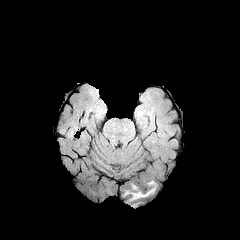
FLAIR magnetic resonance.
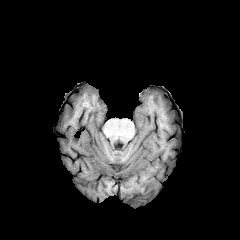
T1-weighted magnetic resonance of the same slice.
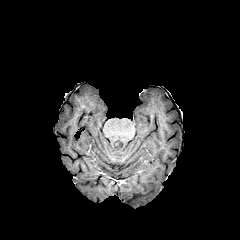
Post-contrast T1-weighted MRI.
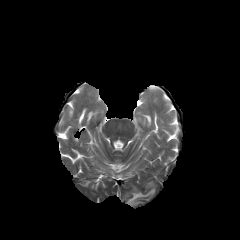
T2-weighted MR image.
240x240; Brain
Segmented structures:
• edema: left=124, top=186, right=156, bottom=203